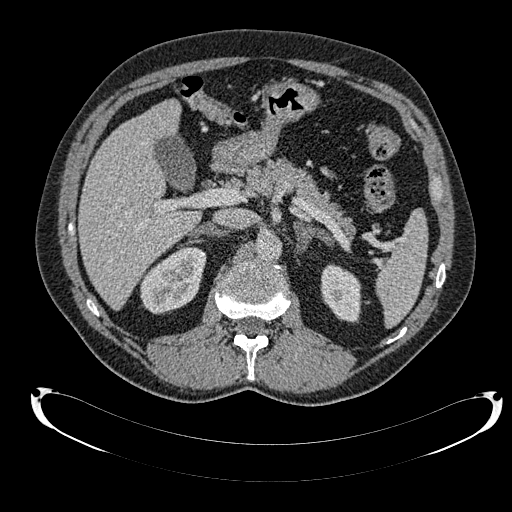
Liver, CT scan slice
Annotated regions:
• liver: 79,100,200,308
• kidney: 321,265,359,320; 141,248,205,313